Field of view 240x240 mm. Brain. Slice 91 of 155.
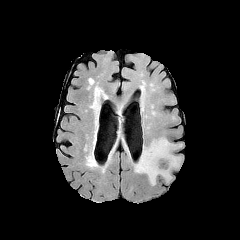
FLAIR MR image.
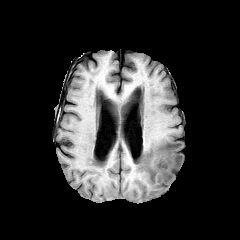
T1-weighted MR image.
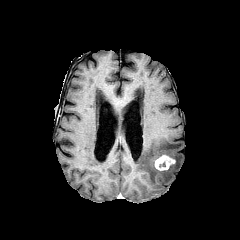
Post-contrast T1-weighted MR image of the same slice.
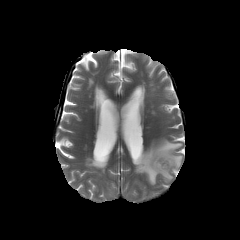
T2-weighted MR image.
Edema: box=[134, 137, 182, 185].
Enhancing tumor: box=[154, 154, 175, 171].